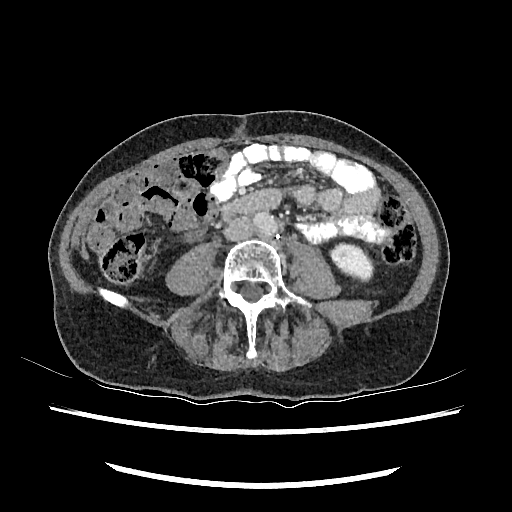

CT
Kidney at <bbox>332, 245, 371, 277</bbox>.